Slice 514 of 565, 512x512 px, Thorax, CT

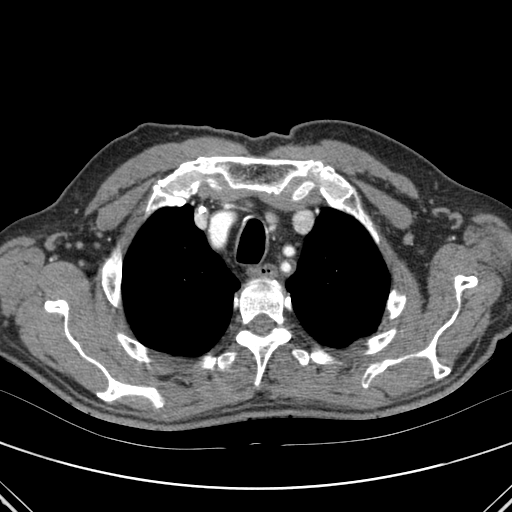 Lung at (122,204,240,356), (286,208,389,347).
Bone at (234,279,291,385), (366,329,395,353), (364,358,402,387), (292,181,314,200), (201,352,235,368), (148,156,377,242), (417,310,458,378), (117,333,150,362), (454,275,477,302), (44,299,163,407), (102,248,121,306), (292,350,334,365), (387,290,405,318).